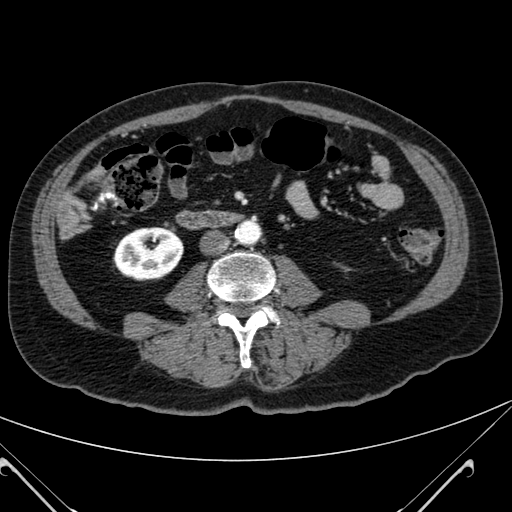 CT image, Abdomen, Image size 512x512

Kidney: bounding box bbox(115, 228, 182, 278).